Slice index 67 | CT
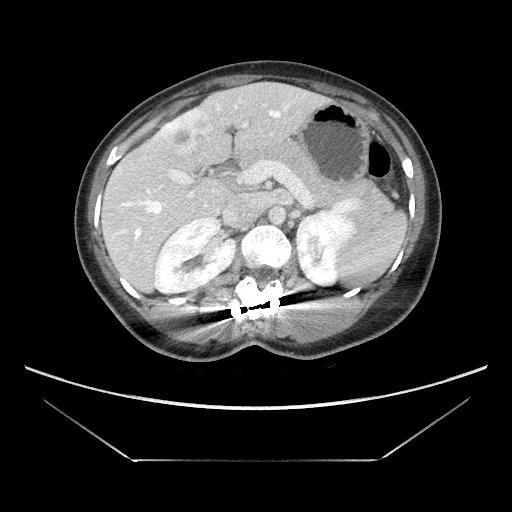

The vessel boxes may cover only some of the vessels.
The liver tumor is bounded by <bbox>166, 110, 206, 150</bbox>. 4 hepatic vessel regions are located at <bbox>146, 201, 161, 212</bbox>, <bbox>170, 170, 191, 183</bbox>, <bbox>189, 192, 193, 197</bbox>, <bbox>241, 161, 288, 182</bbox>.